240x240 px
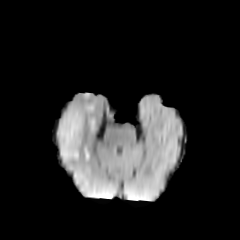
FLAIR magnetic resonance.
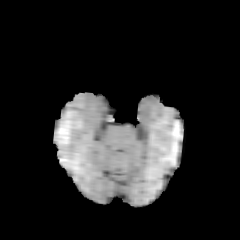
Same slice, T1-weighted magnetic resonance.
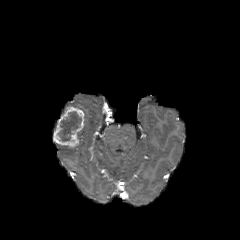
Post-contrast T1-weighted MR image of the same slice.
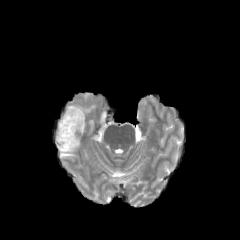
T2-weighted MR image of the same slice.
Annotated regions:
- non-enhancing tumor core: x1=58, y1=111, x2=81, y2=141
- enhancing tumor: x1=52, y1=105, x2=85, y2=147
- edema: x1=69, y1=104, x2=95, y2=118; x1=58, y1=144, x2=78, y2=160